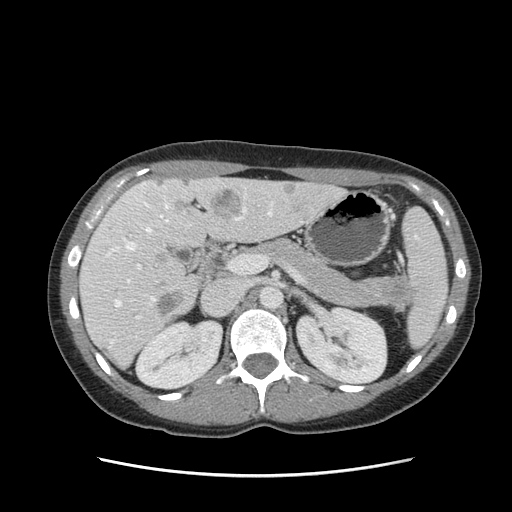

CT scan slice; Abdomen
Pancreas at <box>253,238,394,308</box>.
Pancreatic tumor at <box>377,275,417,311</box>.